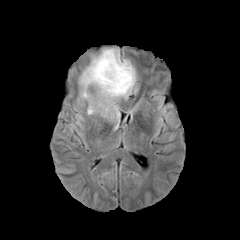
FLAIR MR.
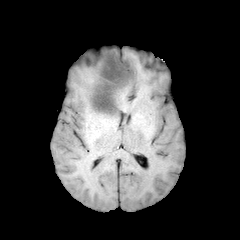
T1-weighted MR.
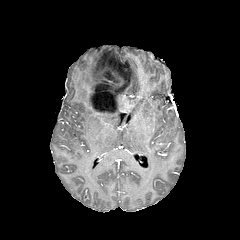
Post-contrast T1-weighted MR image.
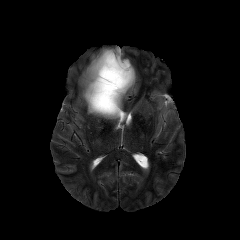
T2-weighted magnetic resonance.
240x240 px
The edema lies within left=78, top=46, right=137, bottom=127. The non-enhancing tumor core lies within left=87, top=59, right=128, bottom=112.